MRI, Slice 10/32, 34x51 px, Medial temporal lobe

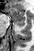 {
  "anterior_hippocampus": [
    "rect(9, 7, 25, 24)"
  ],
  "posterior_hippocampus": [
    "rect(19, 25, 25, 28)"
  ]
}